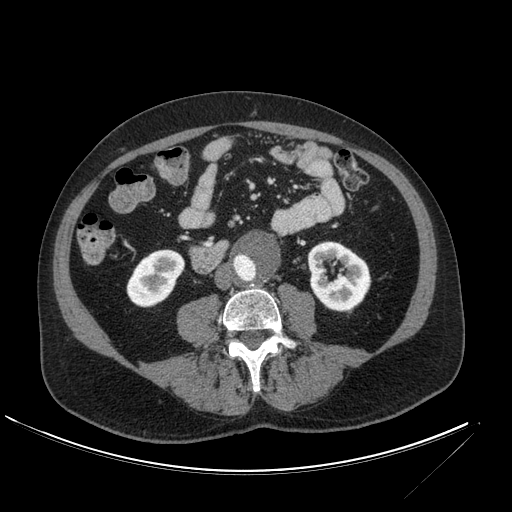
Computed tomography
kidney: (x1=308, y1=242, x2=369, y2=310), (x1=127, y1=250, x2=183, y2=306)